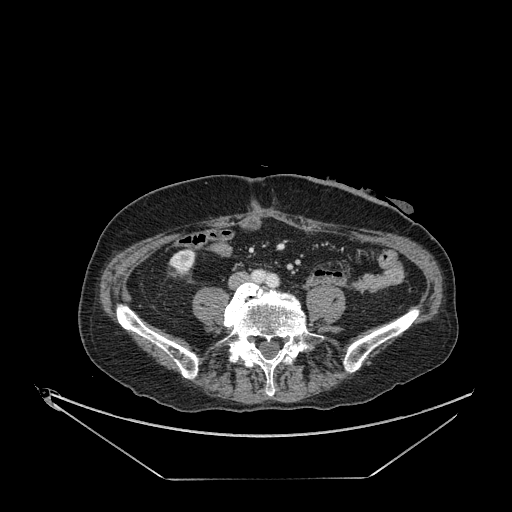

CT slice.

kidney:
  - [170,250,194,273]